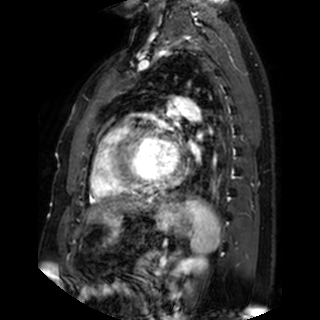
MRI slice
<segmentation>
  <left_atrium>region(189, 139, 196, 151)</left_atrium>
</segmentation>